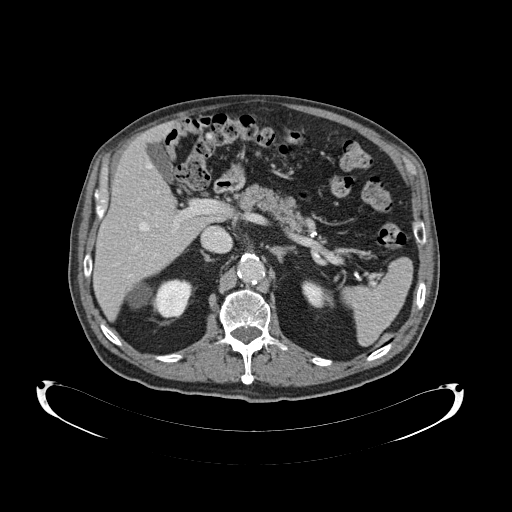

CT slice

The pancreas is bounded by bbox=[238, 184, 309, 233].